Abdomen, CT image
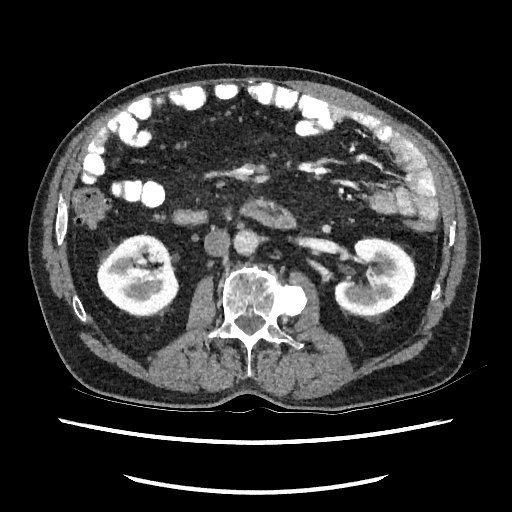
{
  "kidney": [
    "x1=335 y1=238 x2=415 y2=316",
    "x1=97 y1=235 x2=178 y2=316"
  ]
}